240x240 px
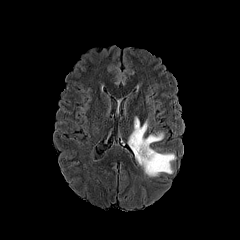
FLAIR MRI.
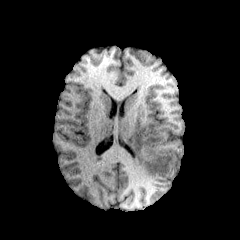
T1-weighted MR.
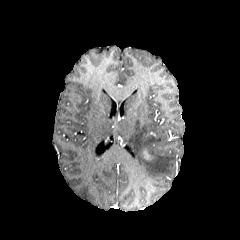
Same slice, post-contrast T1-weighted MR.
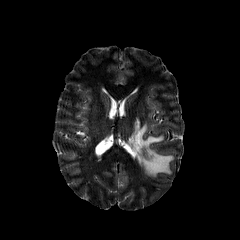
T2-weighted MR image of the same slice.
{"enhancing_tumor": ["left=143, top=148, right=152, bottom=159"], "edema": ["left=127, top=117, right=174, bottom=176"]}